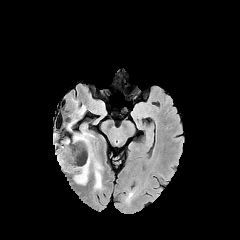
FLAIR MR.
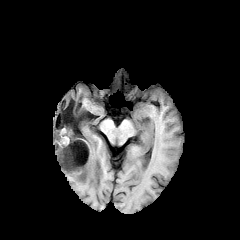
T1-weighted MR.
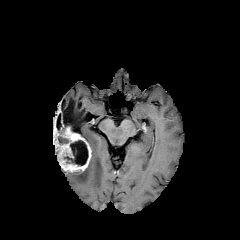
Post-contrast T1-weighted MR image of the same slice.
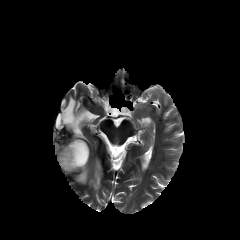
Same slice, T2-weighted MR image.
Annotated regions:
• enhancing tumor: l=58, t=127, r=91, b=171
• non-enhancing tumor core: l=66, t=104, r=75, b=123; l=65, t=140, r=88, b=165; l=54, t=126, r=72, b=145
• edema: l=66, t=98, r=93, b=148; l=74, t=150, r=102, b=188